CT slice, Chest, 512x512 px 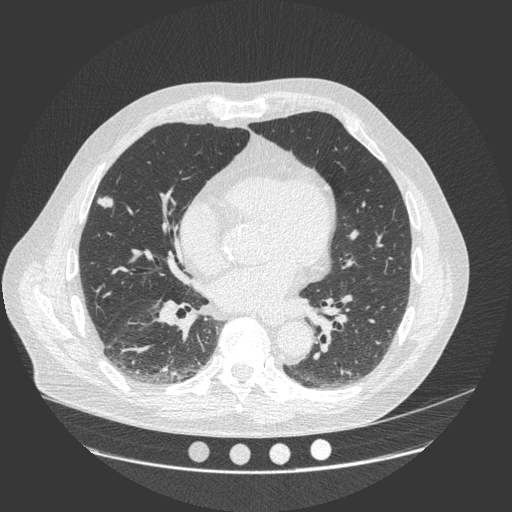

Lung tumor: (x1=96, y1=194, x2=113, y2=209).